Slice index 7. MR image.

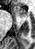

anterior hippocampus: [13, 7, 26, 15]